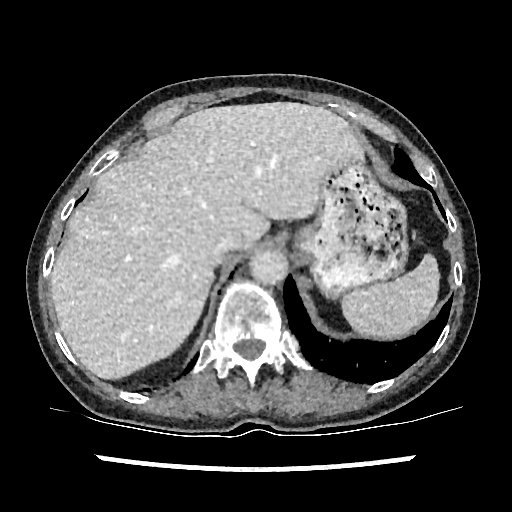
Image size 512x512. CT scan slice. liver: 52, 103, 361, 376